FLAIR MR.
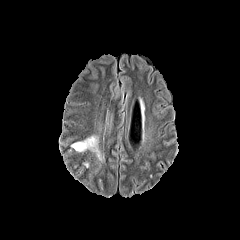
T1-weighted MR.
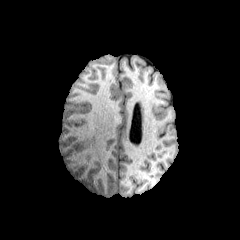
Post-contrast T1-weighted magnetic resonance.
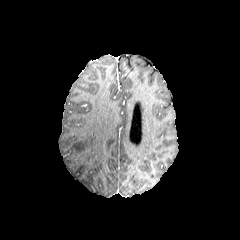
T2-weighted MR image.
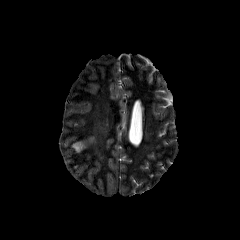
240x240, Brain
{"edema": ["box(70, 135, 103, 161)"]}